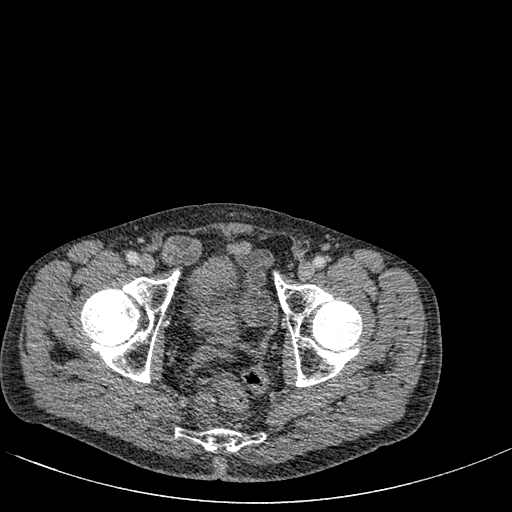
Image size 512x512. CT image.

Segmented structures:
• urinary bladder: box(182, 249, 248, 342)